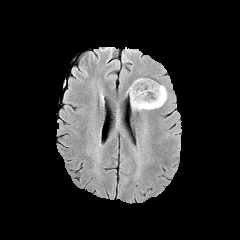
FLAIR MR image.
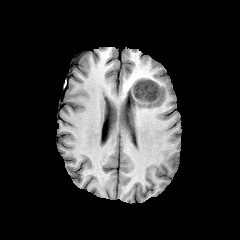
T1-weighted MR image of the same slice.
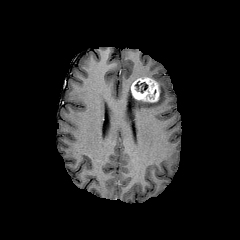
Post-contrast T1-weighted MRI.
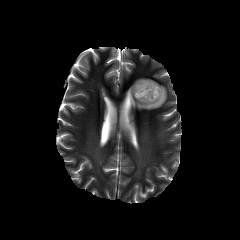
T2-weighted MR of the same slice.
Head, 240x240
Enhancing tumor — (x1=131, y1=77, x2=158, y2=101).
Edema — (x1=126, y1=85, x2=167, y2=110).
Non-enhancing tumor core — (x1=134, y1=81, x2=148, y2=93).